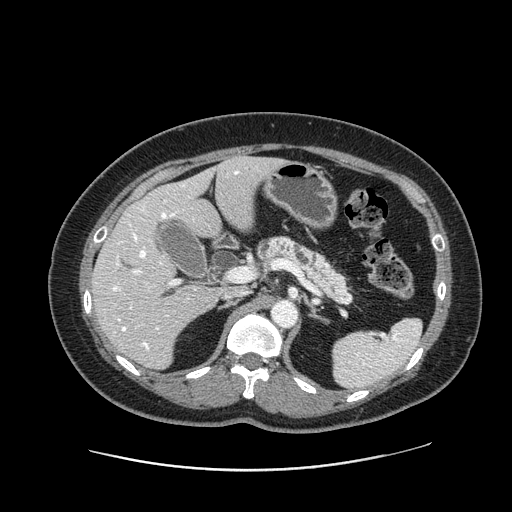

512x512 | CT scan slice

Pancreas: [257, 237, 350, 303].